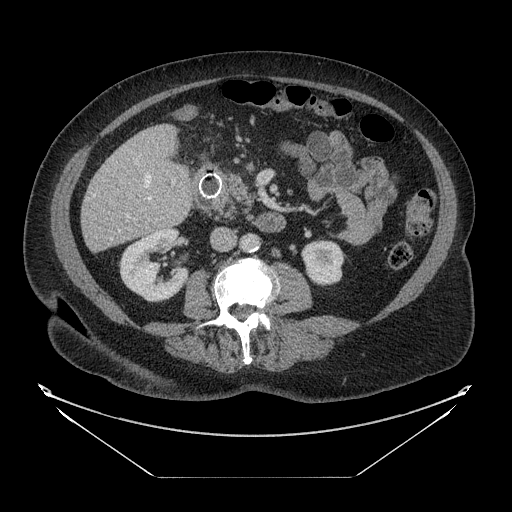
Computed tomography. Abdomen. 512x512 px. pancreas: region(222, 175, 254, 218)